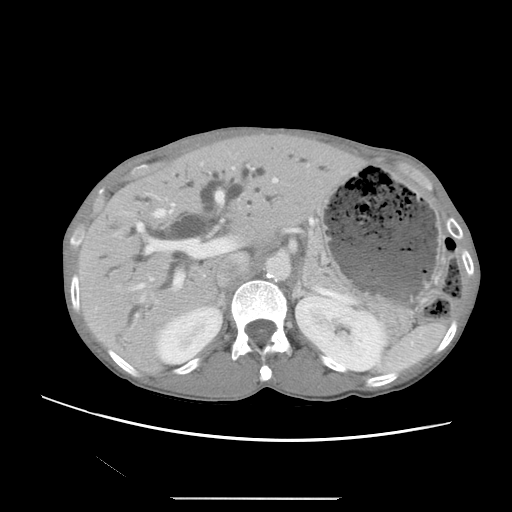

CT. Abdomen.
Pancreas: bounding box (left=305, top=234, right=352, bottom=296), (left=374, top=303, right=413, bottom=339).